240x240 | Head
FLAIR MR image.
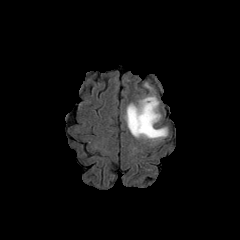
T1-weighted MR image.
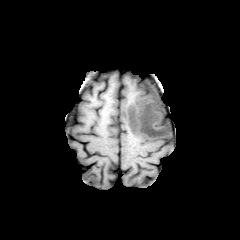
Post-contrast T1-weighted MR.
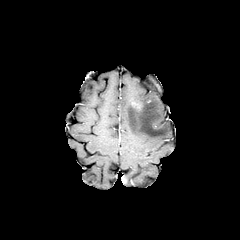
T2-weighted MR.
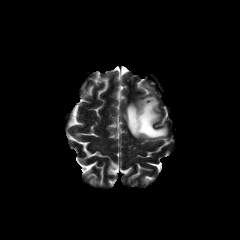
enhancing_tumor:
  - [131,102,142,109]
edema:
  - [125,96,168,140]